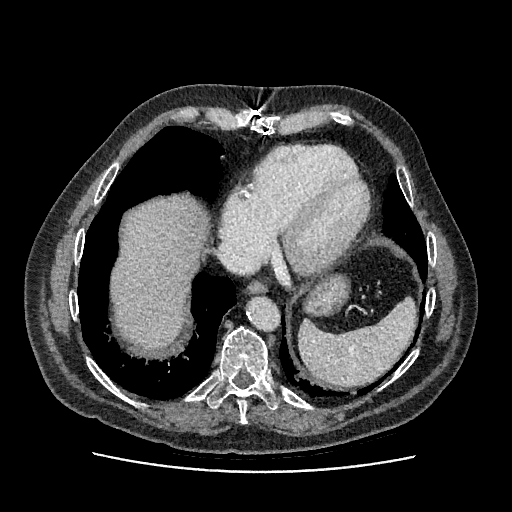

CT slice; Abdomen; Image size 512x512

liver: <box>111,197,206,348</box>